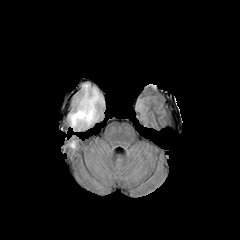
FLAIR magnetic resonance.
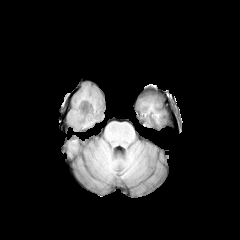
T1-weighted MR image of the same slice.
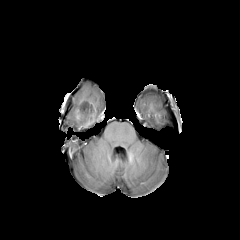
Post-contrast T1-weighted MRI.
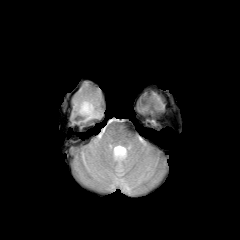
T2-weighted MR.
Brain
non-enhancing tumor core: (left=92, top=106, right=101, bottom=118), (left=83, top=102, right=91, bottom=112) | edema: (left=69, top=84, right=101, bottom=129)